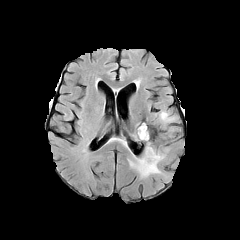
FLAIR MR.
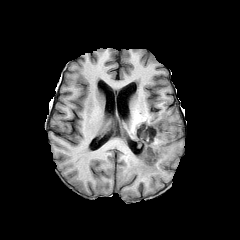
Same slice, T1-weighted MRI.
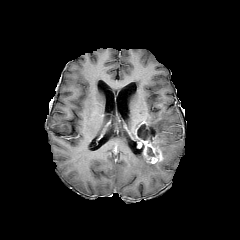
Same slice, post-contrast T1-weighted MRI.
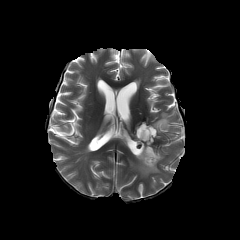
T2-weighted MR.
Head
Enhancing tumor at bbox(138, 138, 162, 163).
Edema at bbox(128, 136, 167, 177); bbox(158, 110, 175, 133).
Non-enhancing tumor core at bbox(135, 123, 159, 149).